Image width 34 mm. MR. Medial temporal lobe. 34x48 px.

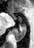
Annotated regions:
- anterior hippocampus: 13:17:15:18
- posterior hippocampus: 14:25:25:41